FLAIR magnetic resonance.
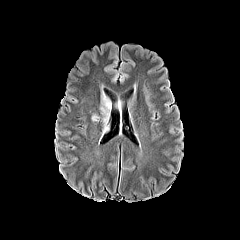
T1-weighted MR image.
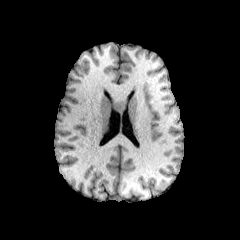
Post-contrast T1-weighted MR image.
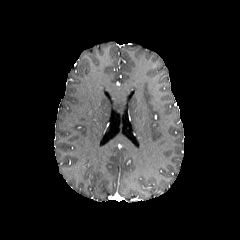
T2-weighted magnetic resonance.
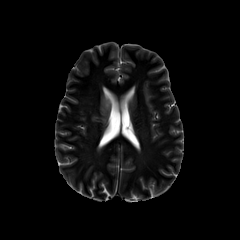
Head.
Segmented structures:
• edema: 91,87,111,129